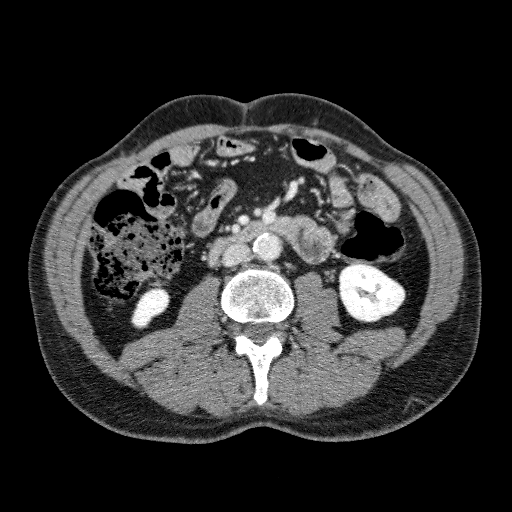

512x512. Abdomen. CT image. Kidney: 133, 289, 168, 325; 340, 264, 404, 320.